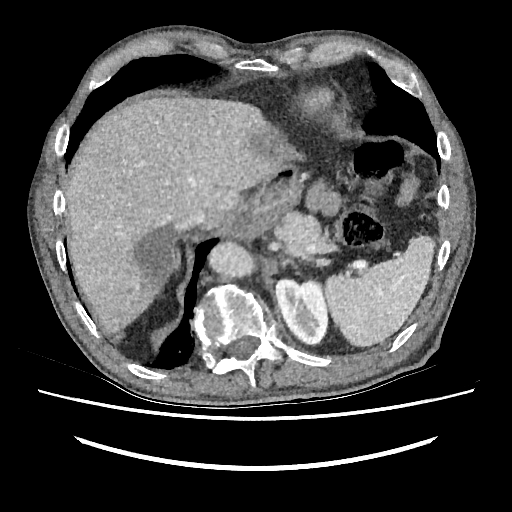 Liver, CT, 512x512
{
  "kidney": [
    "box=[276, 280, 327, 343]"
  ],
  "liver_lesion": [
    "box=[250, 125, 282, 157]",
    "box=[126, 223, 176, 291]"
  ],
  "liver": [
    "box=[67, 97, 297, 331]"
  ]
}